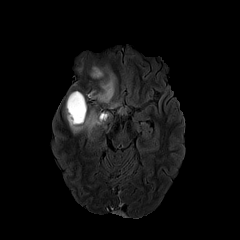
FLAIR MRI.
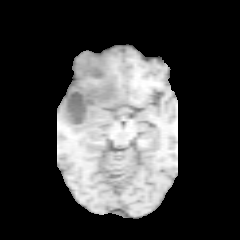
T1-weighted MRI.
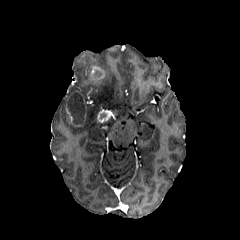
Post-contrast T1-weighted magnetic resonance.
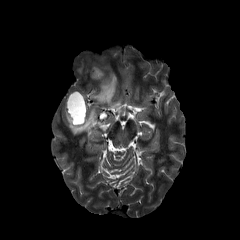
T2-weighted MR.
The non-enhancing tumor core appears at (x1=66, y1=92, x2=84, y2=123). 4 enhancing tumor regions are bounded by (x1=76, y1=91, x2=86, y2=117), (x1=91, y1=67, x2=101, y2=77), (x1=65, y1=104, x2=74, y2=122), (x1=97, y1=109, x2=111, y2=122). 3 edema regions are bounded by (x1=68, y1=109, x2=105, y2=139), (x1=88, y1=71, x2=119, y2=108), (x1=95, y1=66, x2=106, y2=79).